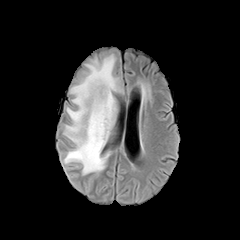
FLAIR magnetic resonance.
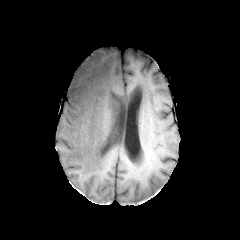
Same slice, T1-weighted MR.
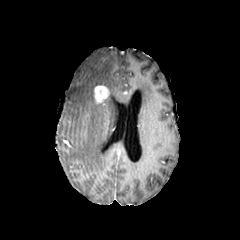
Post-contrast T1-weighted MR image of the same slice.
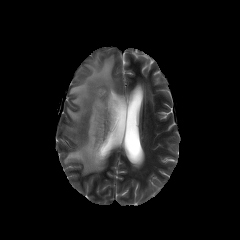
Same slice, T2-weighted MRI.
Findings:
* edema: 64 54 117 174
* enhancing tumor: 94 85 109 103